Field of view 240 mm wide, 1.00 mm slice spacing. Head.
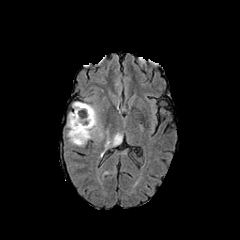
FLAIR MR.
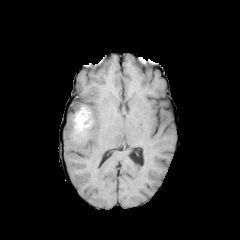
Same slice, T1-weighted MRI.
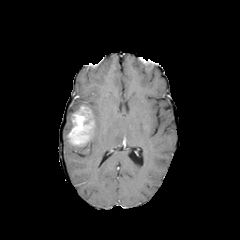
Post-contrast T1-weighted MR image of the same slice.
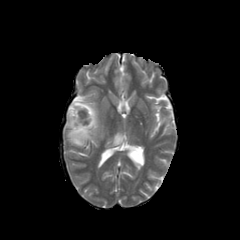
Same slice, T2-weighted MRI.
Edema — l=72, t=101, r=98, b=140; l=68, t=112, r=73, b=129; l=105, t=132, r=122, b=147; l=100, t=125, r=104, b=139.
Enhancing tumor — l=67, t=107, r=95, b=145.
Non-enhancing tumor core — l=80, t=111, r=90, b=125.